FLAIR magnetic resonance.
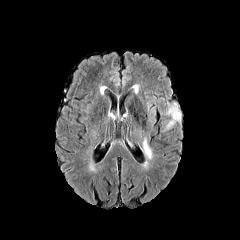
T1-weighted MRI.
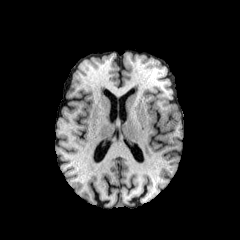
Post-contrast T1-weighted MRI.
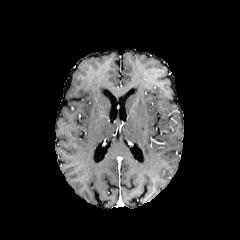
T2-weighted magnetic resonance.
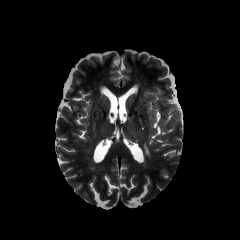
edema:
  - region(143, 138, 152, 159)